CT | Abdomen 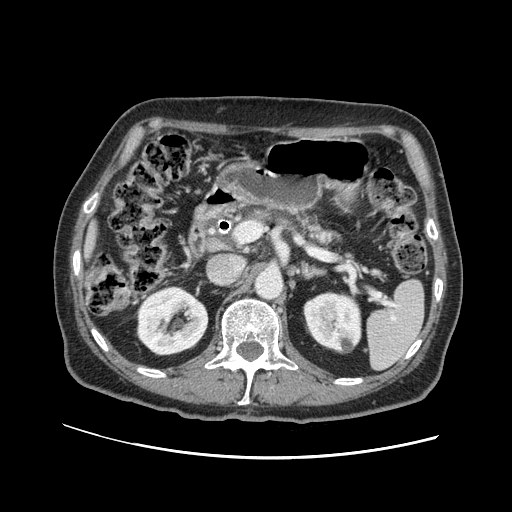
Pancreas: [200,197,341,250].